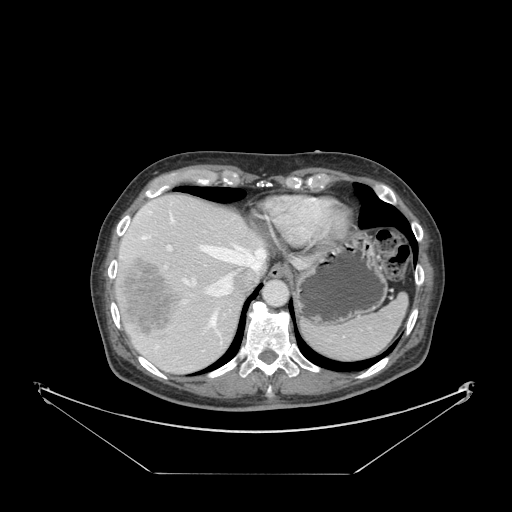
CT slice

The spleen is at (x1=302, y1=295, x2=407, y2=361).